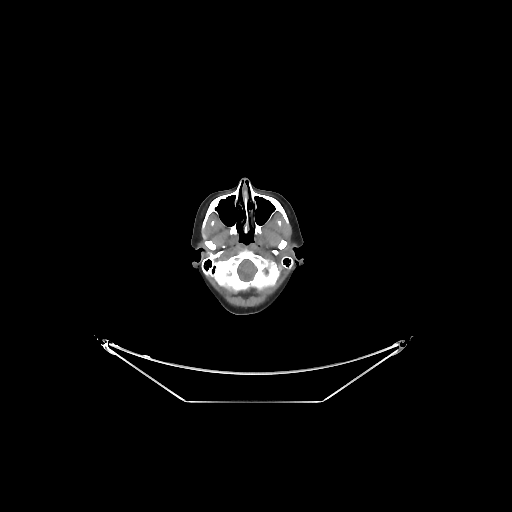

512x512 px | CT image | Brain
<segmentation>
  <brain>237 259 257 281</brain>
</segmentation>